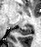 41x47 px | Magnetic resonance
Posterior hippocampus — bbox=[16, 25, 32, 35].